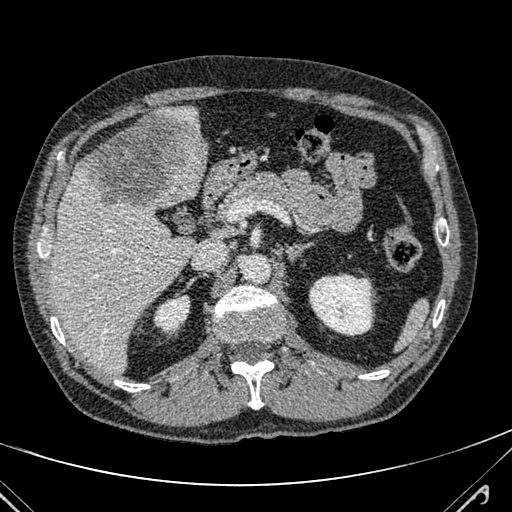
512x512, CT slice
Liver — (x1=167, y1=106, x2=200, y2=134), (x1=52, y1=164, x2=202, y2=371).
Focal liver lesion — (x1=78, y1=109, x2=206, y2=207).